Image size 512x512, CT, Slice index 103
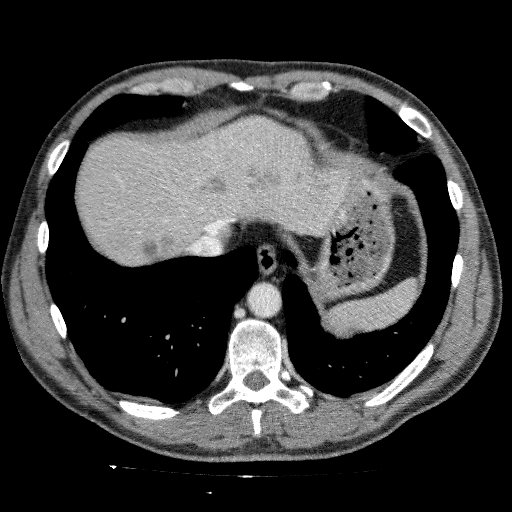

4 liver lesion regions appear at [139,231,175,260], [247,163,282,190], [200,176,226,194], [291,170,304,184]. The liver is at [77,115,350,267].